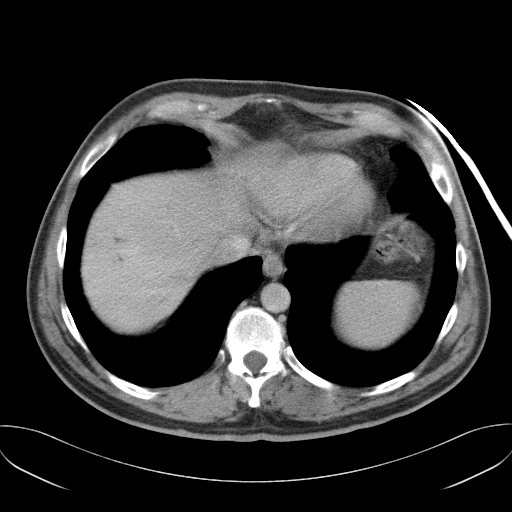 Computed tomography, 512x512 px

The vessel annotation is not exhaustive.
hepatic_vessel:
  - l=232, t=239, r=246, b=250